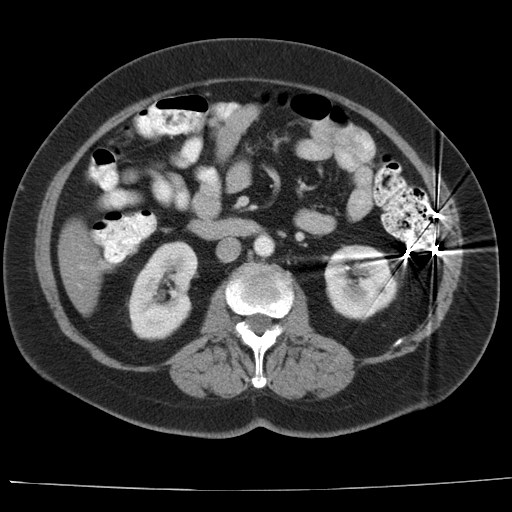

CT; Liver
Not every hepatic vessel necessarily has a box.
hepatic vessel: box=[80, 266, 81, 268]